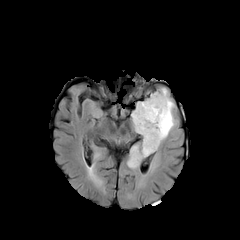
FLAIR MR.
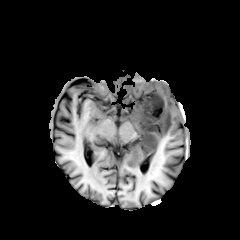
T1-weighted MR image.
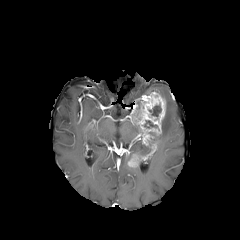
Post-contrast T1-weighted MR image.
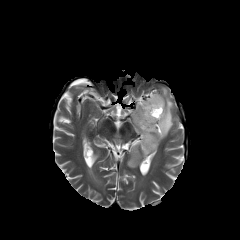
Same slice, T2-weighted MR.
Brain
Edema = box(150, 87, 176, 143); box(142, 144, 152, 154).
Enhancing tumor = box(131, 92, 165, 145).
Non-enhancing tumor core = box(144, 120, 157, 127); box(149, 106, 161, 117).